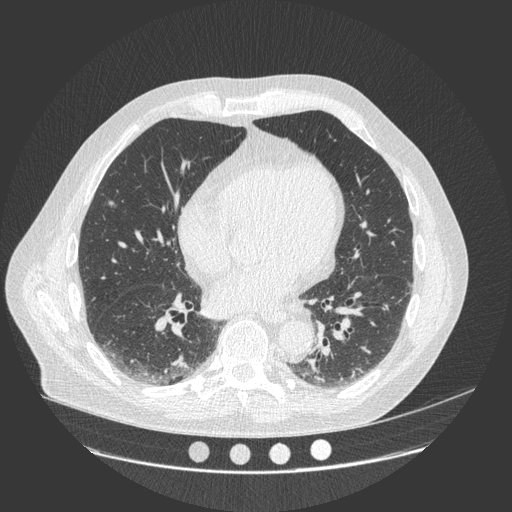

CT scan slice. The lung tumor lies within l=102, t=198, r=116, b=211.